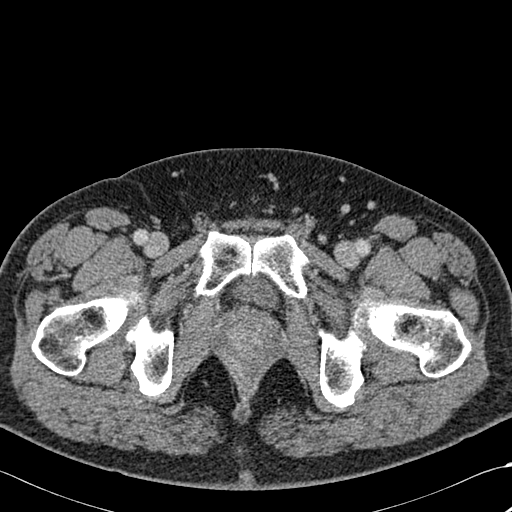

CT slice, 512x512 px

bone:
  - box(126, 317, 173, 396)
  - box(32, 292, 139, 375)
  - box(320, 329, 364, 407)
  - box(362, 300, 470, 377)
  - box(196, 232, 308, 297)